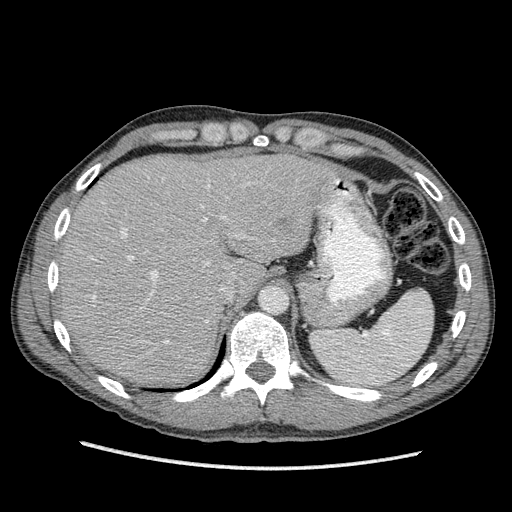 Abdomen | CT slice
The liver is located at bbox(56, 148, 336, 387). The focal liver lesion is located at bbox(274, 215, 291, 232).